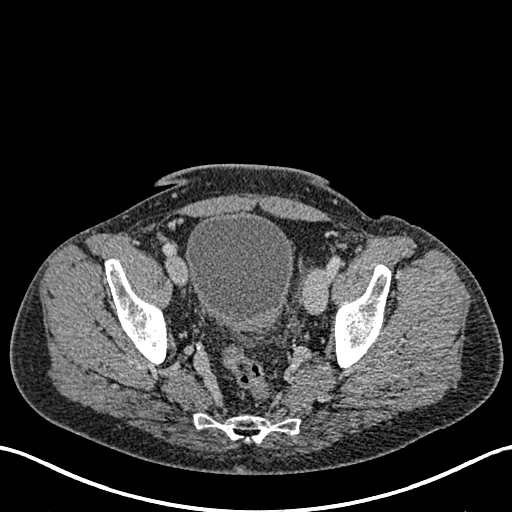

Image size 512x512; CT image
Urinary bladder: rect(185, 215, 293, 333).